Slice index 53. Abdomen. 512x512 px. Image width 403 mm. Computed tomography.

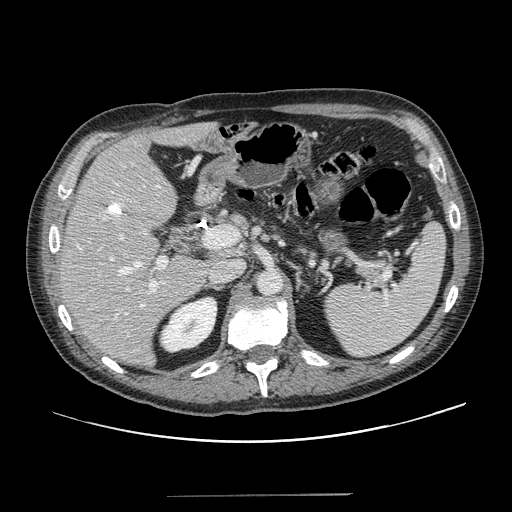
pancreas:
  - left=179, top=205, right=323, bottom=266
  - left=352, top=262, right=380, bottom=284